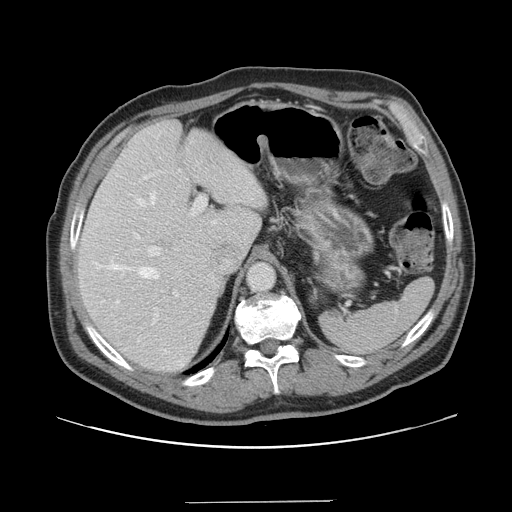 CT scan slice; Image size 512x512; Abdomen

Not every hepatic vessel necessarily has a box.
Hepatic vessel at {"x1": 159, "y1": 171, "x2": 161, "y2": 172}, {"x1": 151, "y1": 191, "x2": 155, "y2": 204}, {"x1": 173, "y1": 291, "x2": 177, "y2": 296}, {"x1": 137, "y1": 198, "x2": 145, "y2": 205}, {"x1": 138, "y1": 267, "x2": 158, "y2": 278}, {"x1": 107, "y1": 264, "x2": 130, "y2": 269}, {"x1": 155, "y1": 313, "x2": 157, "y2": 315}, {"x1": 190, "y1": 196, "x2": 205, "y2": 215}, {"x1": 148, "y1": 246, "x2": 159, "y2": 255}.